Slice index 31; CT image; Field of view 430 mm wide, 2.50 mm slice spacing
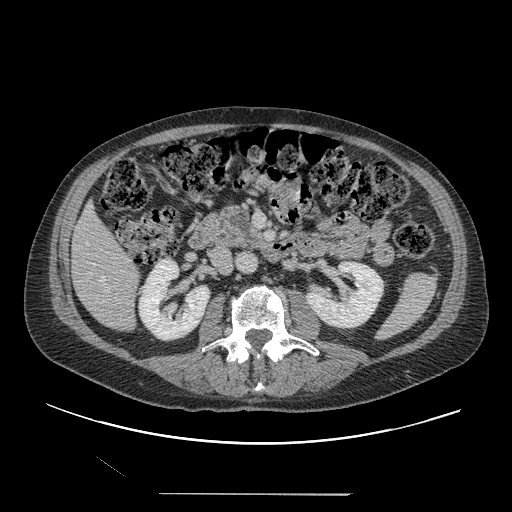

* pancreatic tumor: 228,214,250,233
* pancreas: 208,202,263,252